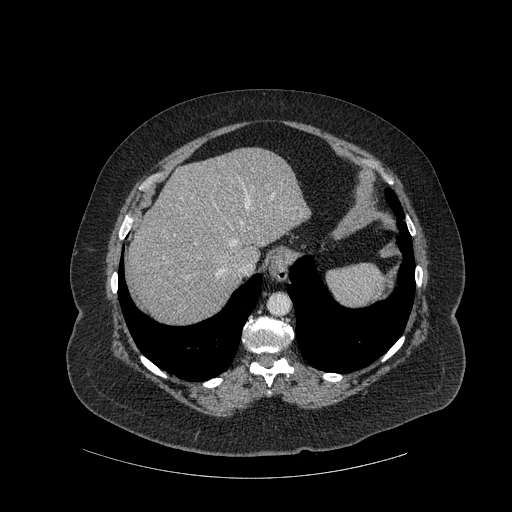 CT
The liver lies within box(129, 148, 307, 325). 2 lung regions appear at box(118, 262, 261, 381); box(287, 188, 415, 373). 9 bone regions are located at box(323, 373, 341, 381); box(407, 216, 415, 235); box(203, 378, 222, 387); box(141, 356, 166, 377); box(111, 272, 117, 292); box(415, 266, 422, 286); box(243, 317, 293, 353); box(382, 337, 404, 360); box(250, 358, 293, 386).